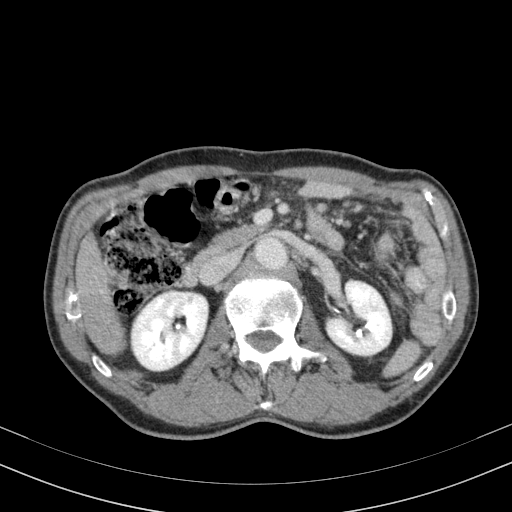

512x512 px, CT
liver:
  - x1=76 y1=231 x2=125 y2=357
kidney:
  - x1=327 y1=281 x2=391 y2=354
  - x1=132 y1=292 x2=207 y2=369